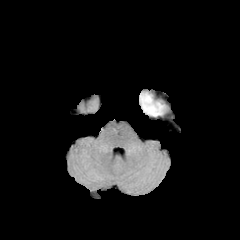
FLAIR MR image.
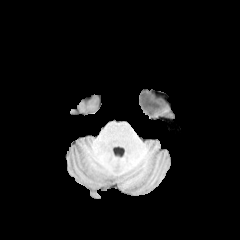
T1-weighted MR image.
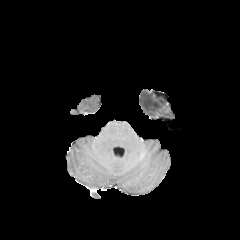
Post-contrast T1-weighted MR image of the same slice.
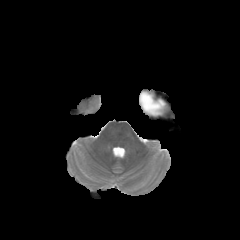
T2-weighted MR of the same slice.
<segmentation>
  <non-enhancing_tumor_core>left=140, top=92, right=163, bottom=112</non-enhancing_tumor_core>
  <edema>left=142, top=104, right=165, bottom=117</edema>
</segmentation>